240x240 px, Brain
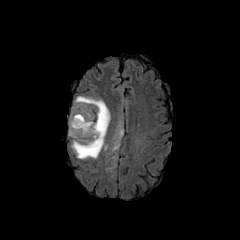
FLAIR MR image.
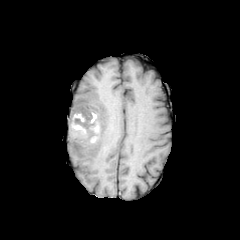
T1-weighted MRI of the same slice.
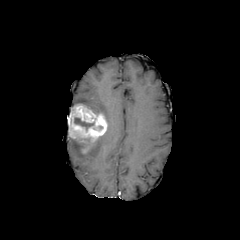
Same slice, post-contrast T1-weighted MR image.
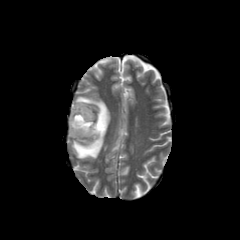
T2-weighted magnetic resonance.
Annotated regions:
- non-enhancing tumor core: [x1=86, y1=105, x2=98, y2=119], [x1=74, y1=117, x2=94, y2=128]
- edema: [x1=71, y1=127, x2=107, y2=159], [x1=75, y1=96, x2=110, y2=126]
- enhancing tumor: [x1=68, y1=103, x2=107, y2=143]